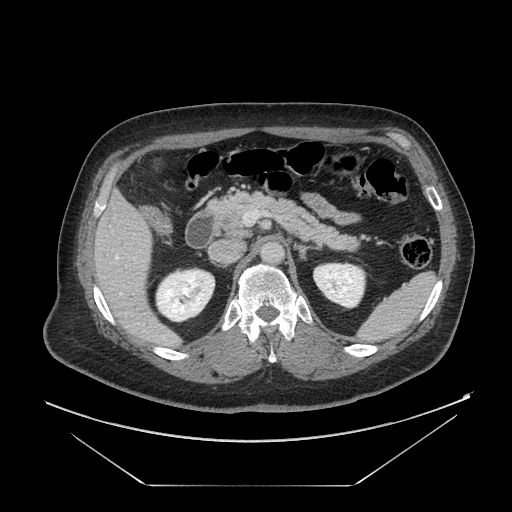

CT image
Pancreas: [209,193,359,251].
Pancreatic tumor: [223,217,232,223].